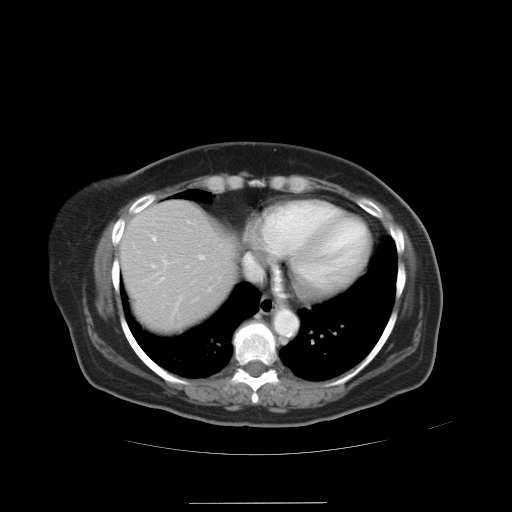
512x512 | CT scan slice | Liver
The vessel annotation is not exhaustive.
Hepatic vessel at x1=162, y1=257, x2=169, y2=267; x1=157, y1=278, x2=163, y2=283; x1=198, y1=255, x2=204, y2=259; x1=151, y1=263, x2=155, y2=267; x1=176, y1=299, x2=179, y2=307; x1=152, y1=235, x2=156, y2=242; x1=244, y1=254, x2=260, y2=275.